CT slice | Abdomen

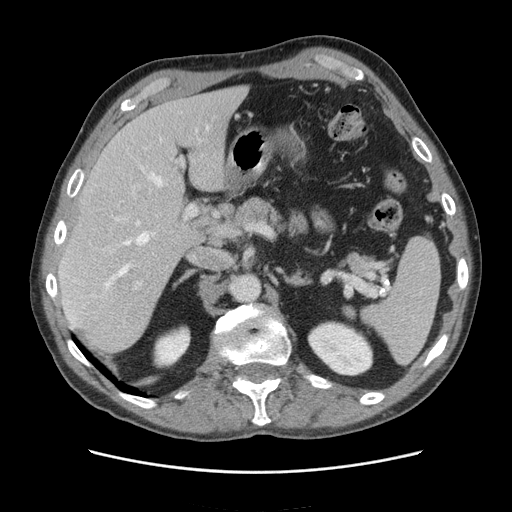

Spleen: 340 234 439 364.